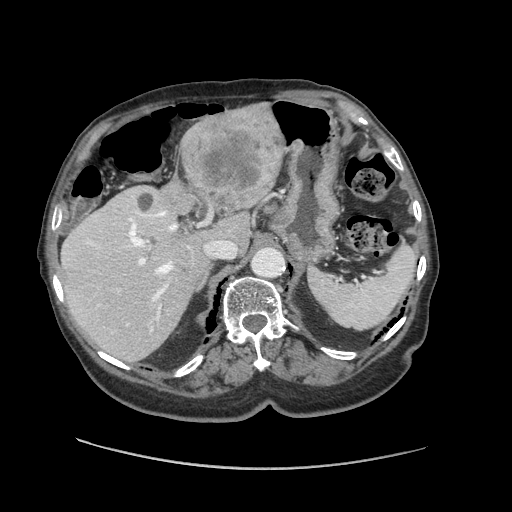
Computed tomography

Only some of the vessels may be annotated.
Hepatic vessel — x1=139 y1=258 x2=145 y2=264, x1=169 y1=224 x2=176 y2=229, x1=153 y1=285 x2=166 y2=300, x1=156 y1=262 x2=172 y2=273, x1=204 y1=241 x2=236 y2=257, x1=130 y1=231 x2=143 y2=246, x1=156 y1=211 x2=165 y2=215.
Liver tumor — x1=181 y1=107 x2=280 y2=207.